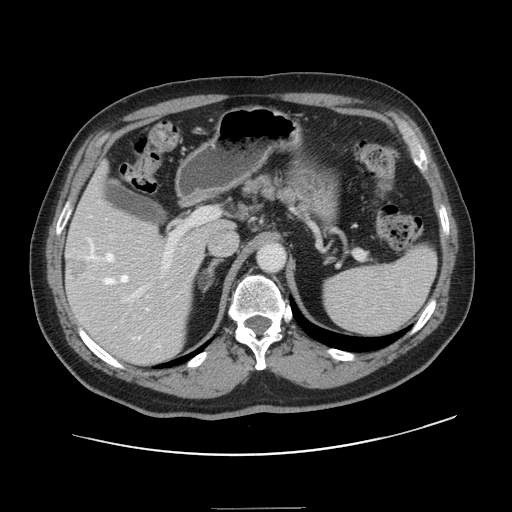
CT slice. Liver.

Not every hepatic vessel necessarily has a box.
7 hepatic vessel regions are bounded by region(163, 243, 173, 268); region(105, 278, 114, 283); region(123, 287, 143, 300); region(121, 275, 127, 282); region(133, 336, 139, 339); region(107, 254, 112, 261); region(86, 238, 96, 258). The liver tumor appears at region(68, 258, 87, 278).